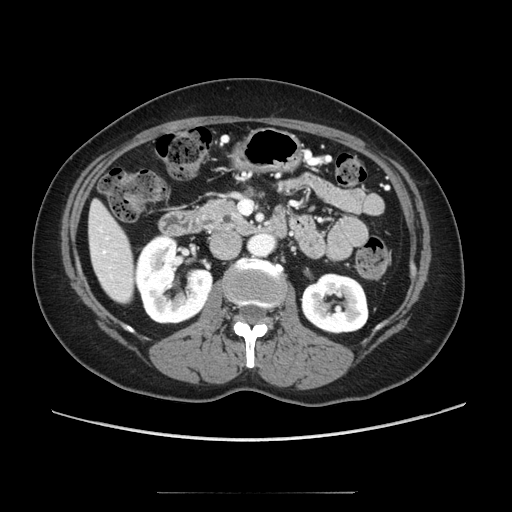

Image size 512x512; CT slice
pancreas:
  - <bbox>192, 199, 255, 233</bbox>